512x512, CT image

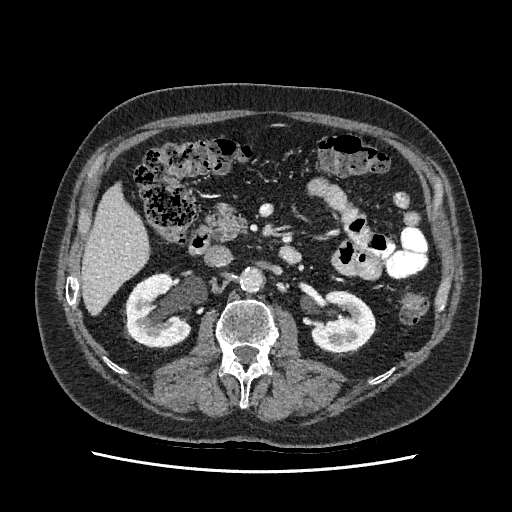

<segmentation>
  <kidney>[306, 292, 374, 351], [127, 274, 189, 346]</kidney>
  <liver>[82, 185, 148, 314]</liver>
</segmentation>